Brain. Slice 67 of 155.
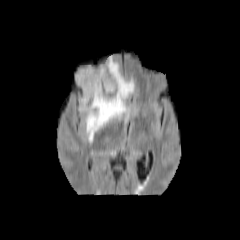
FLAIR MR image.
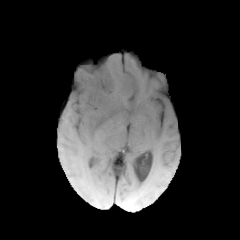
Same slice, T1-weighted MR image.
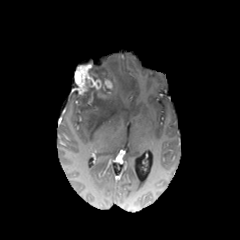
Post-contrast T1-weighted magnetic resonance of the same slice.
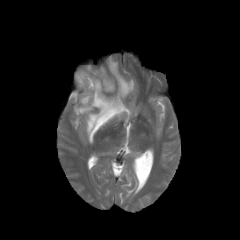
T2-weighted MR image.
Segmented structures:
* edema: rect(73, 55, 133, 144)
* enhancing tumor: rect(74, 62, 112, 95)
* non-enhancing tumor core: rect(74, 64, 117, 110)